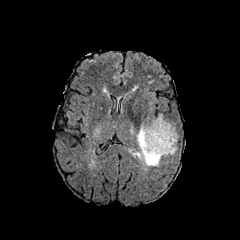
FLAIR MRI.
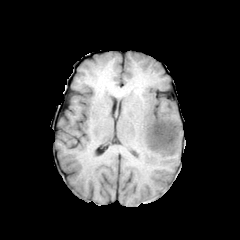
T1-weighted MRI.
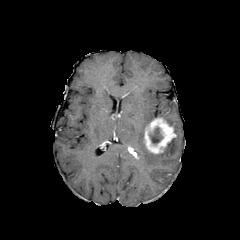
Post-contrast T1-weighted MRI.
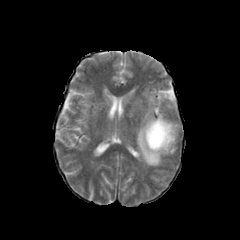
T2-weighted magnetic resonance.
240x240
The edema lies within (left=134, top=117, right=178, bottom=166). The enhancing tumor appears at (left=143, top=116, right=177, bottom=154). The non-enhancing tumor core is located at (left=152, top=128, right=159, bottom=143).